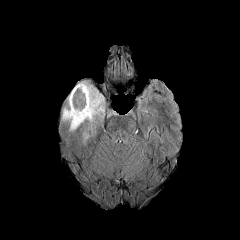
FLAIR MR image.
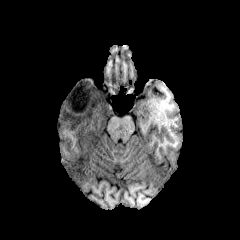
Same slice, T1-weighted magnetic resonance.
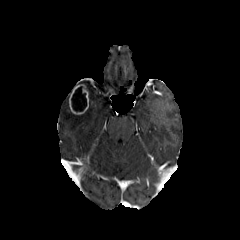
Same slice, post-contrast T1-weighted magnetic resonance.
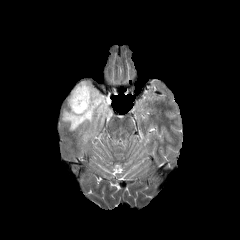
T2-weighted MR image.
240x240 px
Enhancing tumor at (68, 84, 89, 114).
Edema at (61, 81, 106, 131).
Non-enhancing tumor core at (70, 86, 86, 111).